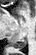 MR, Medial temporal lobe

The posterior hippocampus is at x1=13 y1=38 x2=26 y2=48.